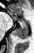
Medial temporal lobe | MR
Posterior hippocampus at (left=16, top=24, right=27, bottom=39).
Anterior hippocampus at (left=11, top=15, right=24, bottom=23).